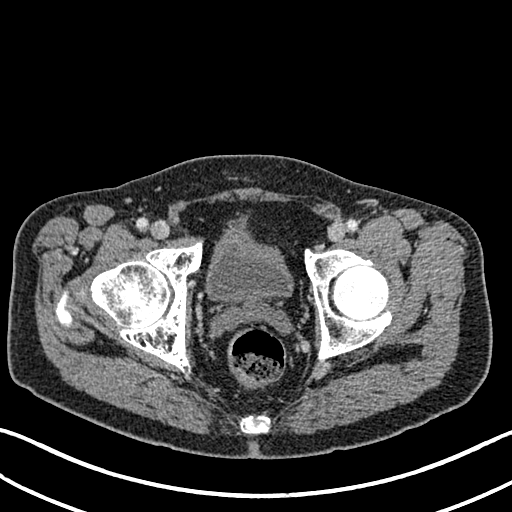

CT scan slice, Lower abdomen
The urinary bladder lies within box(205, 229, 292, 306).